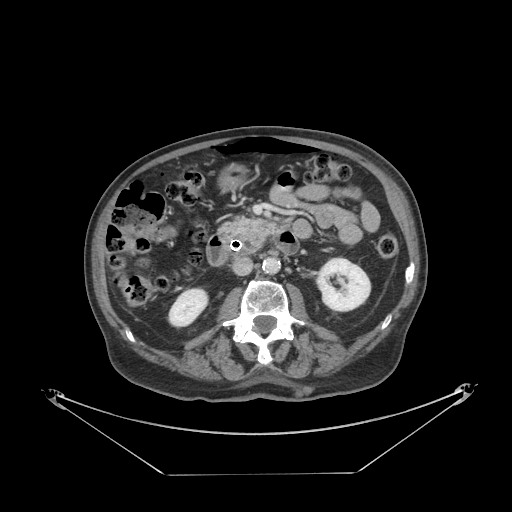 Abdomen | Image size 512x512 | CT image

- pancreas: bbox(221, 219, 271, 247)